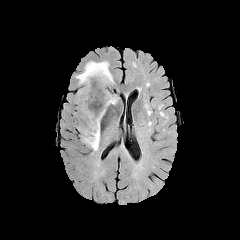
FLAIR magnetic resonance.
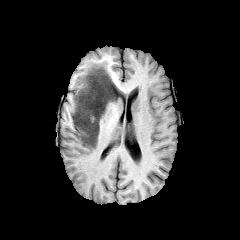
T1-weighted MRI.
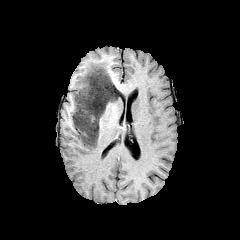
Post-contrast T1-weighted magnetic resonance.
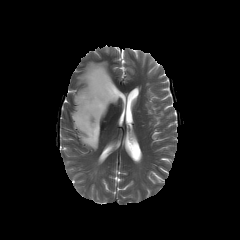
T2-weighted MRI.
Head | 240x240
Non-enhancing tumor core: bounding box (73, 68, 118, 146).
Edema: bounding box (76, 62, 107, 90).